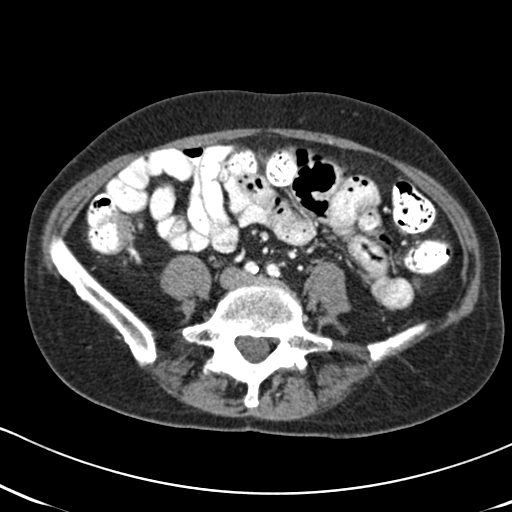
512x512. CT.

The colon tumor appears at bbox(96, 213, 129, 254).